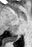

MR; Hippocampus
<segmentation>
  <posterior_hippocampus>6 35 20 41</posterior_hippocampus>
</segmentation>